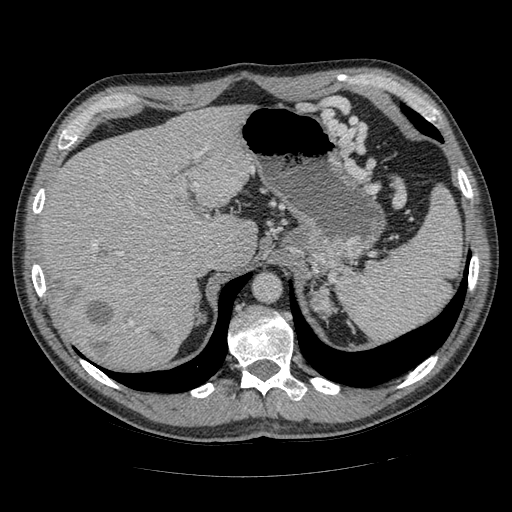 CT slice
The pancreatic tumor appears at [x1=311, y1=288, x2=335, y2=315].